Image width 700 mm, CT slice, 512x512 px 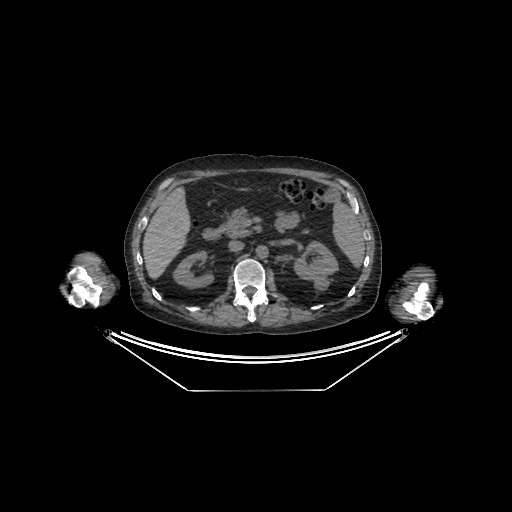
kidney:
  - region(173, 250, 213, 288)
  - region(294, 241, 338, 290)
liver:
  - region(143, 187, 189, 277)